CT image | Field of view 343 mm wide, 1.50 mm slice spacing | Image size 512x512 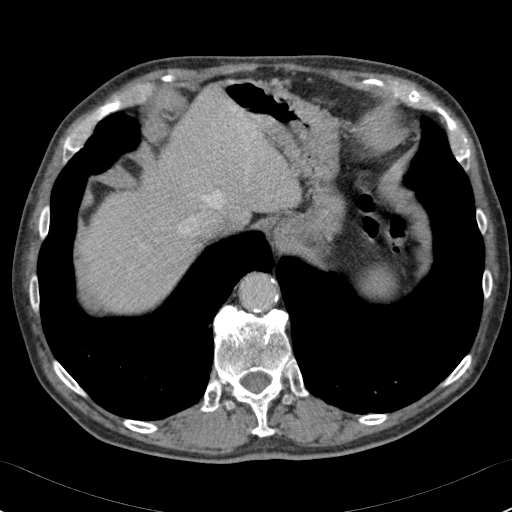 The liver is at (x1=90, y1=87, x2=299, y2=309).